Abdomen | Slice index 23 | Computed tomography | 512x512 px 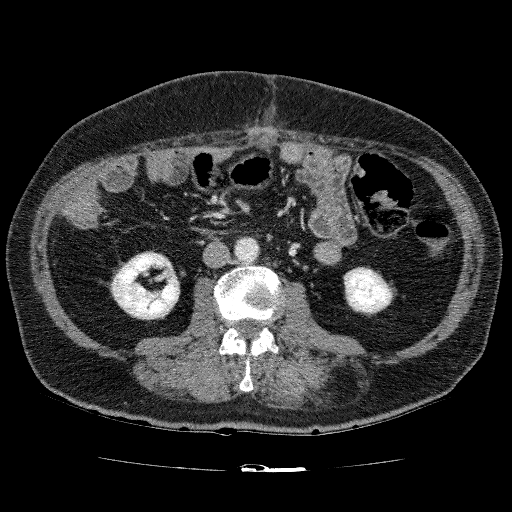 2 kidney regions are bounded by [x1=344, y1=267, x2=392, y2=313], [x1=111, y1=252, x2=179, y2=319].